FLAIR magnetic resonance.
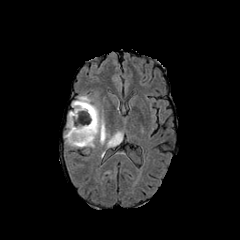
T1-weighted magnetic resonance.
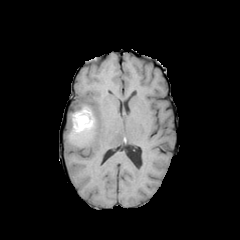
Post-contrast T1-weighted MRI.
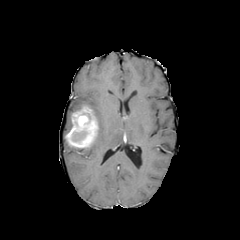
T2-weighted magnetic resonance.
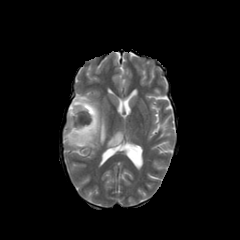
Head.
{
  "enhancing_tumor": [
    "left=65, top=108, right=98, bottom=147"
  ],
  "edema": [
    "left=67, top=95, right=107, bottom=149",
    "left=107, top=131, right=123, bottom=147"
  ],
  "non-enhancing_tumor_core": [
    "left=75, top=104, right=90, bottom=111",
    "left=75, top=112, right=90, bottom=126",
    "left=73, top=130, right=85, bottom=139"
  ]
}